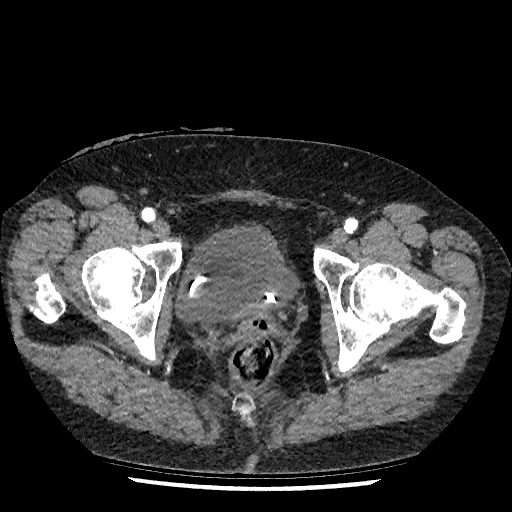
CT slice

Urinary bladder = l=174, t=223, r=296, b=328.